Slice 38/50; CT image; 512x512 px
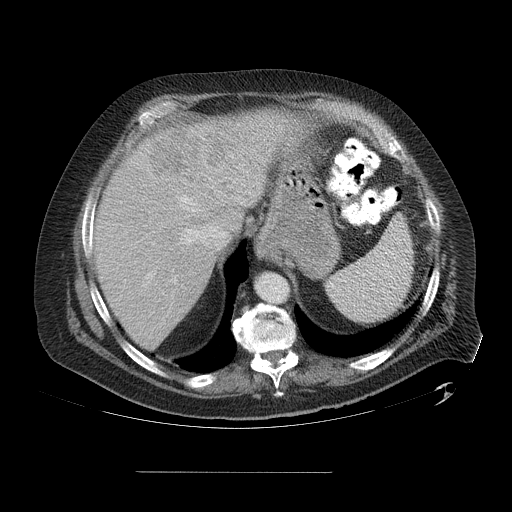 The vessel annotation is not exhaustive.
Liver tumor = x1=149, y1=127, x2=248, y2=195.
Hepatic vessel = x1=177, y1=225, x2=227, y2=249; x1=216, y1=191, x2=220, y2=196; x1=142, y1=266, x2=158, y2=288; x1=170, y1=248, x2=172, y2=249; x1=185, y1=215, x2=188, y2=217; x1=152, y1=242, x2=153, y2=244; x1=156, y1=261, x2=158, y2=262; x1=172, y1=276, x2=176, y2=282; x1=185, y1=208, x2=204, y2=212; x1=181, y1=195, x2=192, y2=203.